FLAIR MR image.
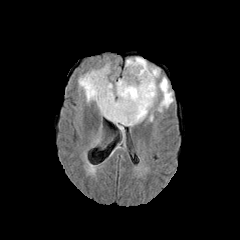
T1-weighted MR image.
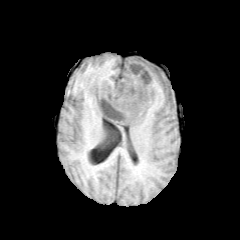
Post-contrast T1-weighted MRI.
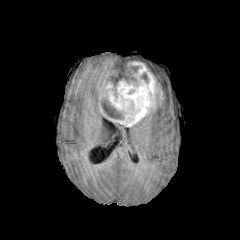
T2-weighted MR.
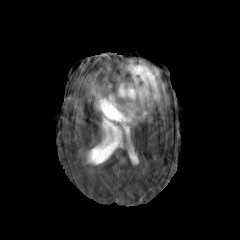
Edema: bounding box 118:57:173:113, 130:107:153:127, 78:63:110:116, 116:124:125:146.
Enhancing tumor: bounding box 99:61:163:126.
Non-enhancing tumor core: bounding box 130:65:141:73, 141:72:148:82, 102:97:123:119.